Image size 512x512; CT
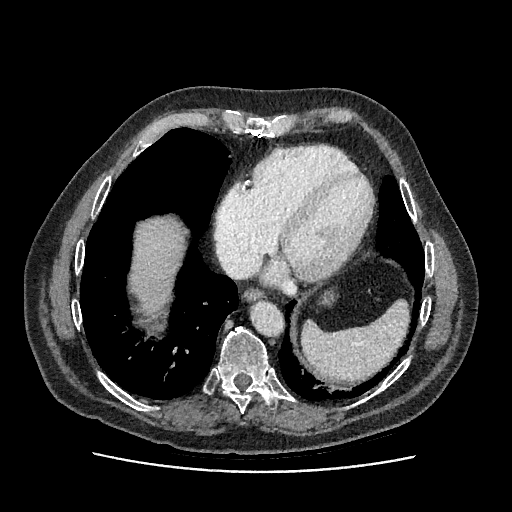 Liver = bbox(130, 218, 184, 312).